Abdomen. Computed tomography. Image size 512x512.

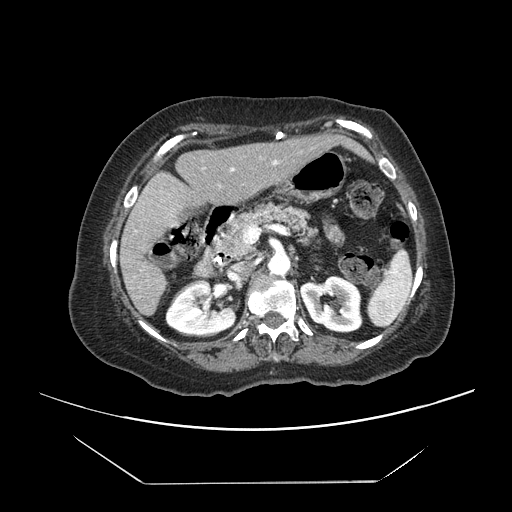 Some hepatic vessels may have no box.
2 hepatic vessel regions are located at region(243, 225, 258, 243); region(231, 168, 233, 170).